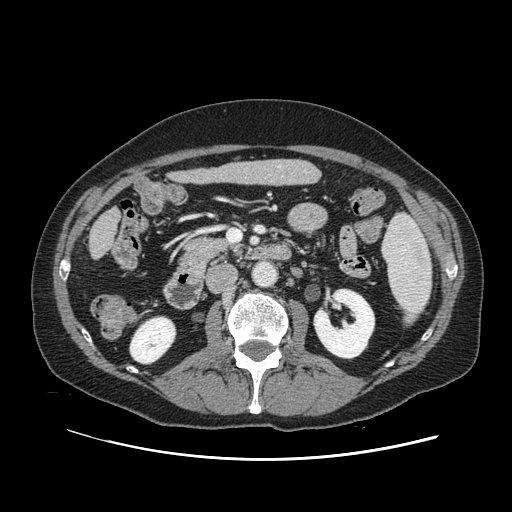
CT slice; 512x512 px
{"pancreas": [{"x1": 179, "y1": 238, "x2": 230, "y2": 273}]}